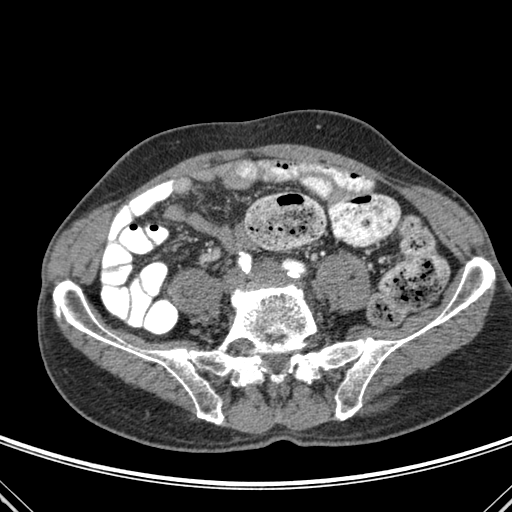

CT slice
* bone: <bbox>53, 257, 494, 424</bbox>